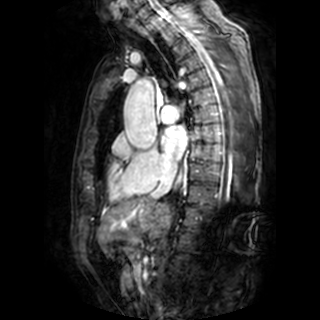 MR image. Cardiac. Left atrium = box=[161, 125, 186, 159].